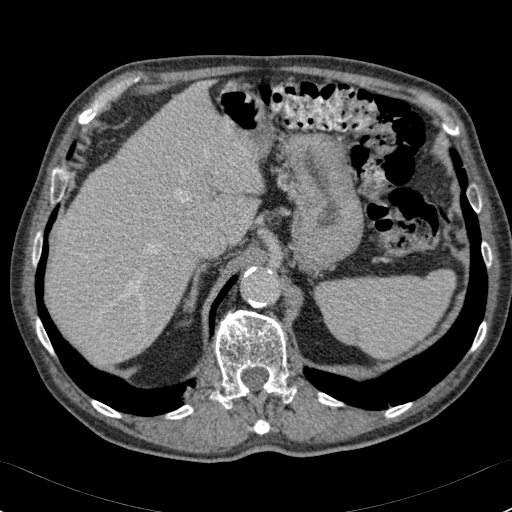 Abdomen. CT image.

Liver: box(50, 81, 260, 362).